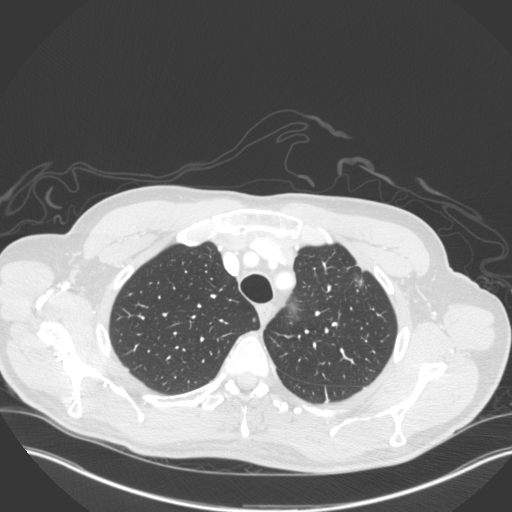 512x512 px; CT scan slice
Findings:
• lung tumor: [352,272,365,290]